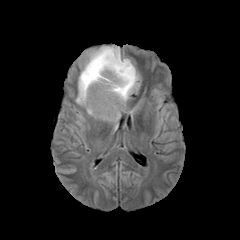
FLAIR magnetic resonance.
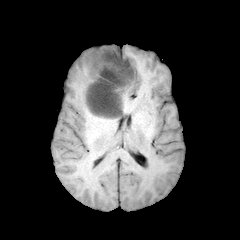
T1-weighted MR image of the same slice.
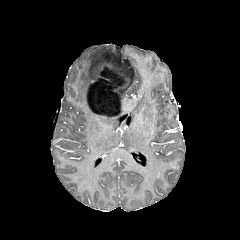
Post-contrast T1-weighted MRI.
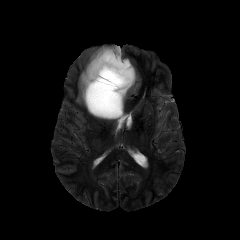
T2-weighted MR.
Image size 240x240; Head
Segmented structures:
* non-enhancing tumor core: [x1=84, y1=47, x2=130, y2=117]
* edema: [x1=76, y1=45, x2=122, y2=124], [x1=122, y1=57, x2=139, y2=101]